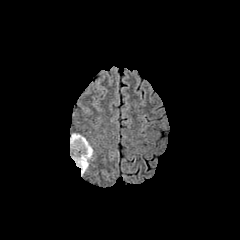
FLAIR MR.
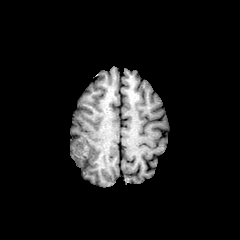
Same slice, T1-weighted magnetic resonance.
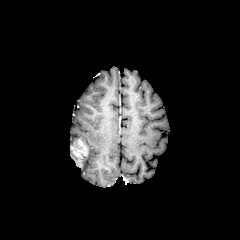
Post-contrast T1-weighted MR.
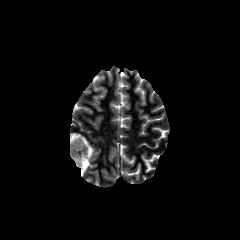
T2-weighted magnetic resonance of the same slice.
Edema — 70:132:95:175.
Non-enhancing tumor core — 71:146:84:166.